Brain. 240x240. Slice 99 of 155.
FLAIR MRI.
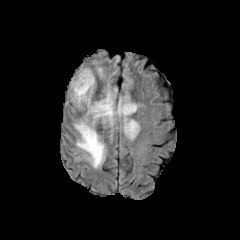
T1-weighted MR.
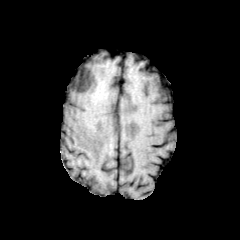
Post-contrast T1-weighted MR.
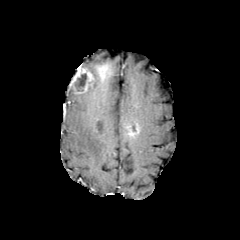
T2-weighted MRI.
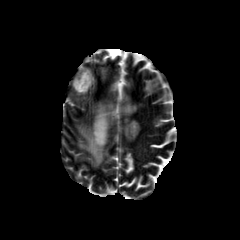
The enhancing tumor is bounded by x1=70 y1=67 x2=93 y2=91. The non-enhancing tumor core is at x1=73 y1=74 x2=87 y2=93. The edema is at x1=74 y1=77 x2=139 y2=168.